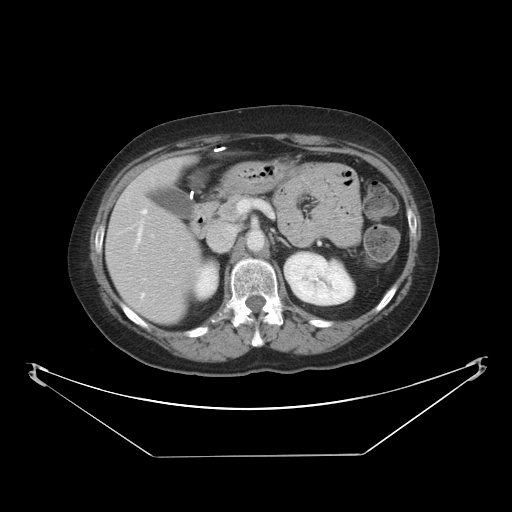 Abdomen, CT
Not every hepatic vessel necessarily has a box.
3 hepatic vessel regions appear at x1=141 y1=293 x2=144 y2=297, x1=137 y1=226 x2=141 y2=242, x1=142 y1=210 x2=146 y2=213.